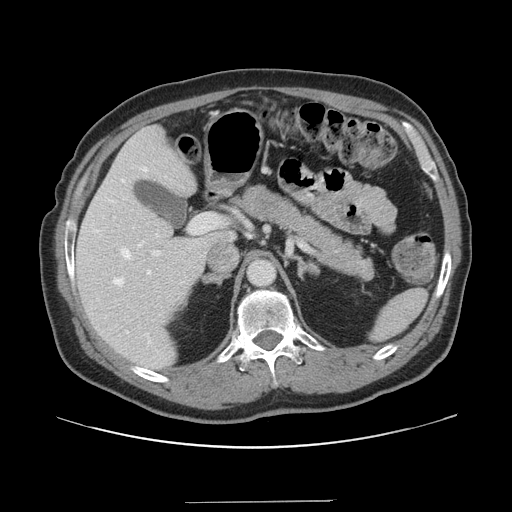

CT image. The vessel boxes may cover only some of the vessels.
9 hepatic vessel regions are located at box(125, 330, 128, 333); box(147, 270, 150, 273); box(152, 250, 160, 256); box(113, 278, 123, 285); box(121, 179, 124, 182); box(121, 248, 130, 258); box(144, 333, 151, 343); box(141, 167, 147, 171); box(189, 213, 220, 233).